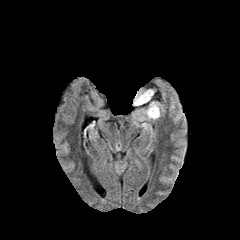
FLAIR MR image.
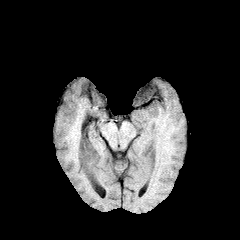
Same slice, T1-weighted MRI.
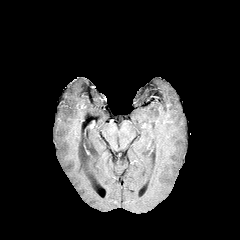
Same slice, post-contrast T1-weighted MR image.
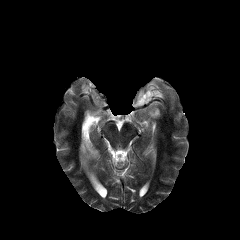
T2-weighted MR.
Image size 240x240, Brain
edema: box=[134, 89, 157, 107]; box=[135, 101, 160, 127]